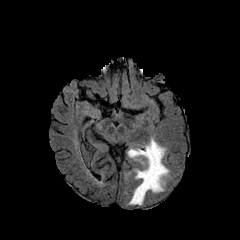
FLAIR MRI.
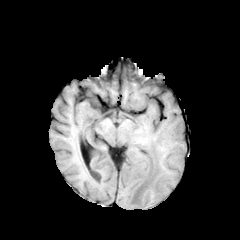
T1-weighted MRI.
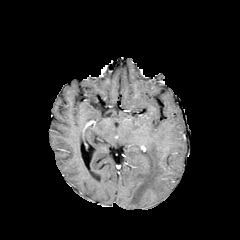
Post-contrast T1-weighted MR.
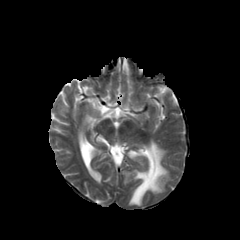
T2-weighted MRI.
Head, 240x240
Edema — <box>127,139,168,205</box>.